CT slice
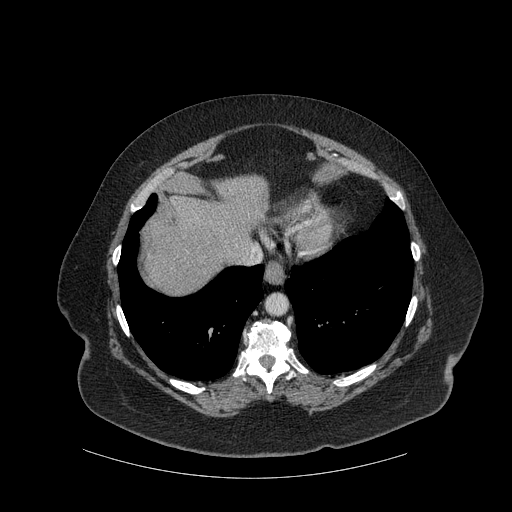
- bone: region(116, 306, 128, 335); region(334, 365, 375, 386); region(411, 243, 419, 260); region(170, 380, 204, 393); region(406, 296, 416, 325); region(112, 246, 120, 264); region(391, 192, 403, 205); region(233, 321, 307, 393)
- lung: region(285, 198, 413, 374); region(118, 194, 263, 379)
- liver: region(142, 176, 269, 295)